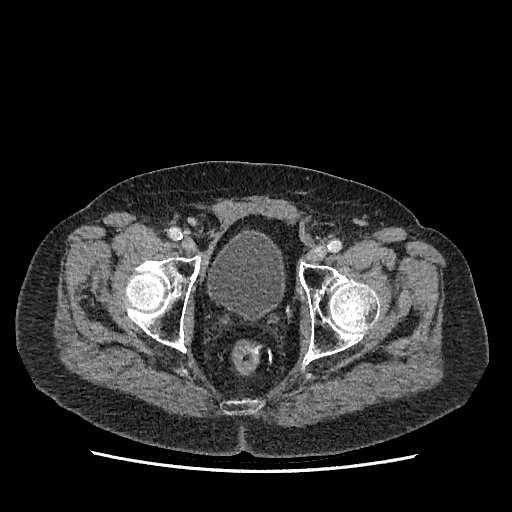 CT
<segmentation>
  <urinary_bladder>[x1=207, y1=233, x2=283, y2=317]</urinary_bladder>
</segmentation>